Computed tomography. Slice 41/99.
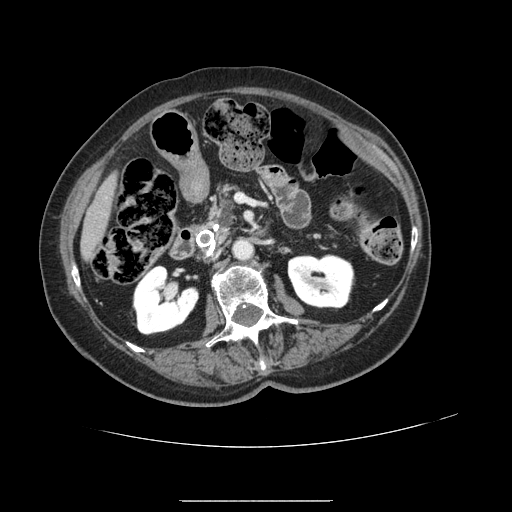
{
  "pancreas": [
    "x1=194 y1=194 x2=234 y2=247"
  ]
}